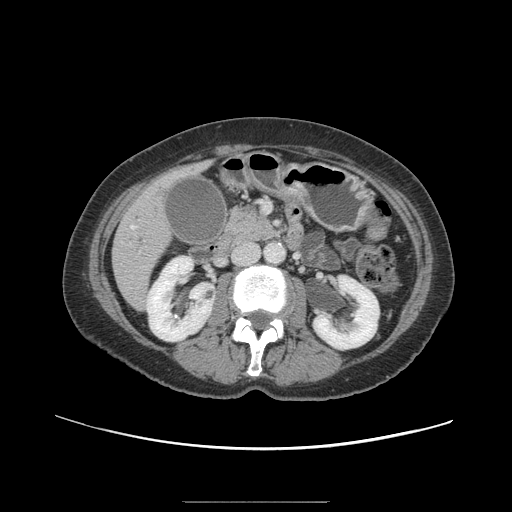

CT image
Pancreas at (227,206,279,245).